CT slice. 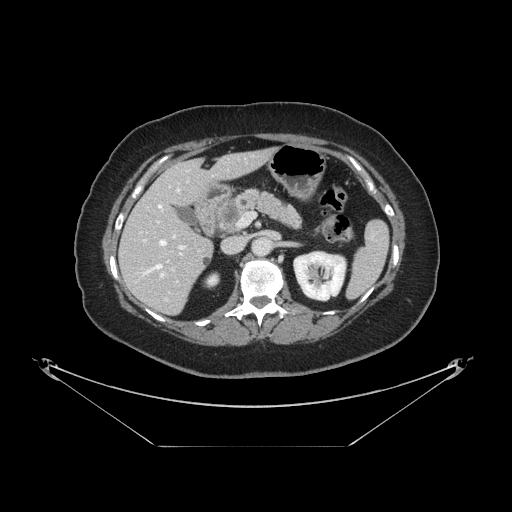

The pancreas is bounded by 218,190,301,231. The pancreatic tumor lies within 221,202,239,224.